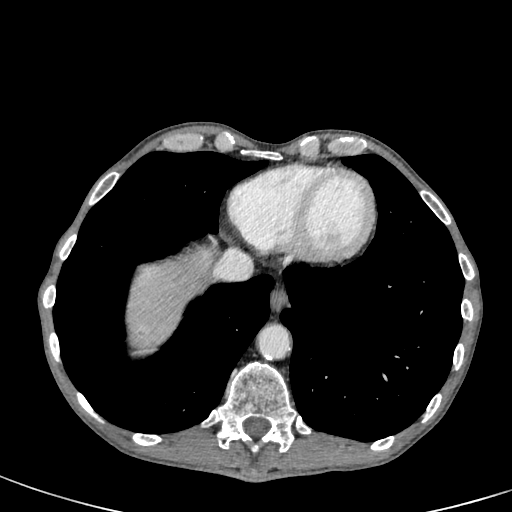 CT scan slice
The liver is at box=[127, 248, 214, 346].